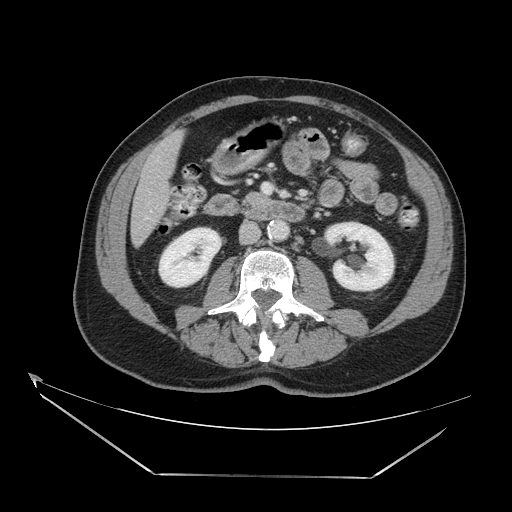

512x512 px. CT slice. The pancreas lies within (249, 193, 263, 200).